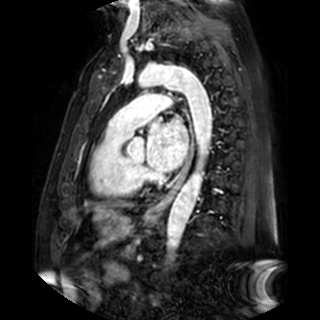

Heart; 320x320 px; MR image
The left atrium is at 146 118 187 171.